Brain. Slice 73 of 155.
FLAIR MRI.
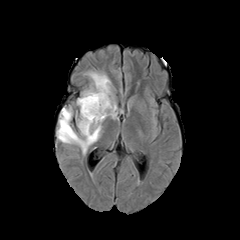
T1-weighted MR.
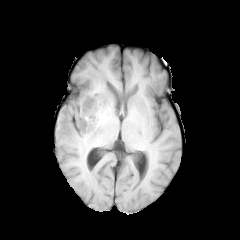
Post-contrast T1-weighted MRI.
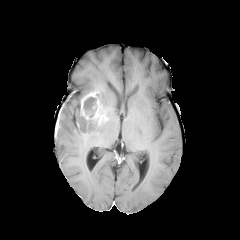
T2-weighted MR.
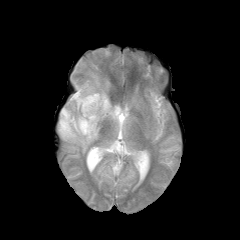
enhancing tumor: (x1=80, y1=92, x2=105, y2=119) | non-enhancing tumor core: (x1=77, y1=97, x2=100, y2=131) | edema: (x1=57, y1=69, x2=118, y2=155)